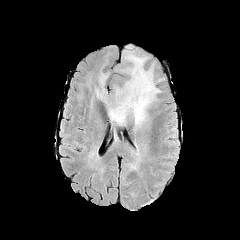
FLAIR MR image.
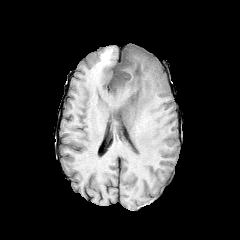
Same slice, T1-weighted MRI.
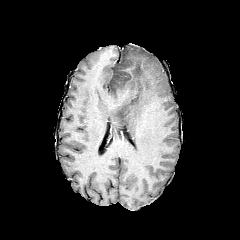
Post-contrast T1-weighted MRI.
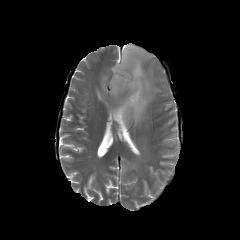
Same slice, T2-weighted MRI.
Head.
Annotated regions:
• edema: rect(126, 162, 136, 168); rect(108, 46, 161, 132)